Field of view 375 mm wide, 2.50 mm slice spacing | CT slice | 512x512

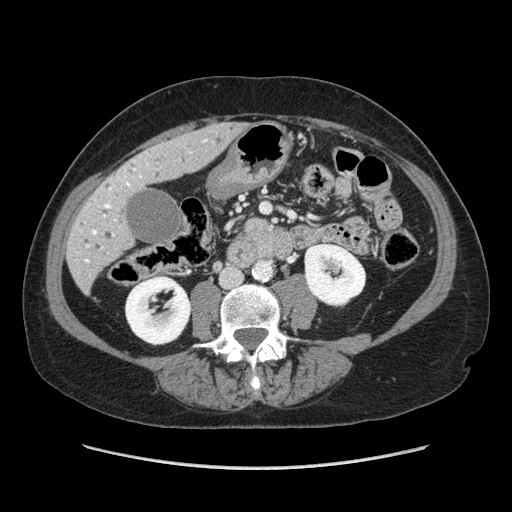
{
  "pancreas": [
    "240, 216, 275, 255"
  ]
}